Head | 240x240 | Slice 51 of 155 | Field of view 240x240 mm
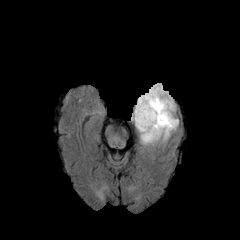
FLAIR MR image.
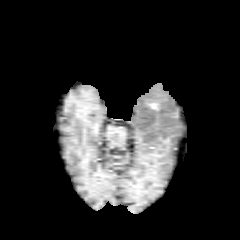
T1-weighted MRI.
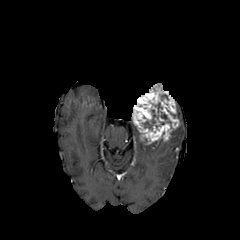
Post-contrast T1-weighted magnetic resonance.
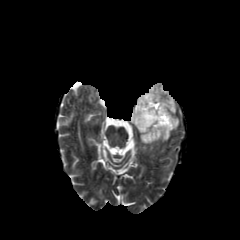
T2-weighted magnetic resonance of the same slice.
The edema is at <box>137,127,177,147</box>. The enhancing tumor is bounded by <box>132,85,178,143</box>. 2 non-enhancing tumor core regions are located at <box>143,121,156,130</box>, <box>149,101,171,124</box>.